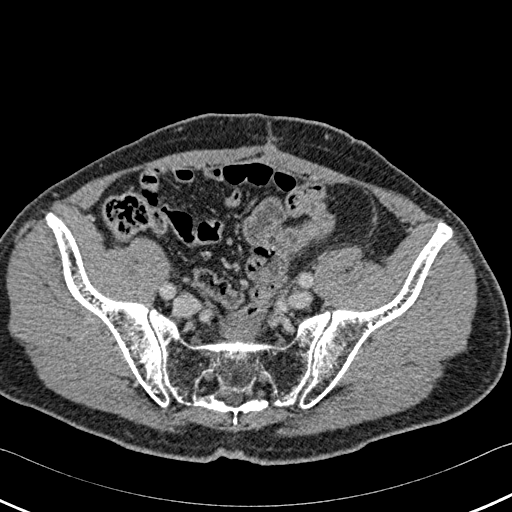

Image size 512x512, CT slice
* bone: box(46, 213, 451, 423)